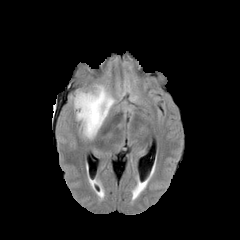
FLAIR MR.
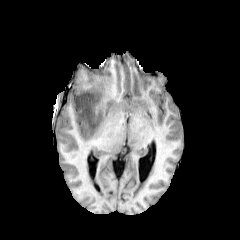
Same slice, T1-weighted MR image.
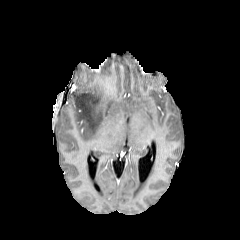
Post-contrast T1-weighted magnetic resonance.
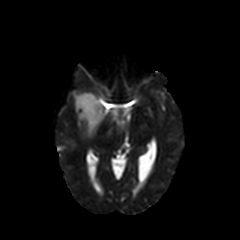
Same slice, T2-weighted magnetic resonance.
The non-enhancing tumor core appears at [x1=76, y1=93, x2=97, y2=127]. 2 edema regions are located at [x1=73, y1=84, x2=119, y2=138], [x1=120, y1=103, x2=131, y2=111].